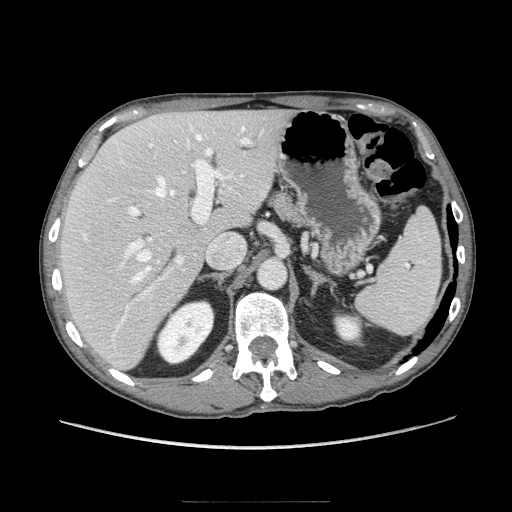 Abdomen. CT.

The pancreas lies within [270, 192, 306, 226].